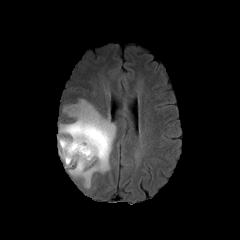
FLAIR magnetic resonance.
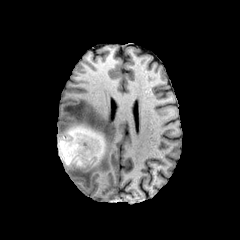
Same slice, T1-weighted MR image.
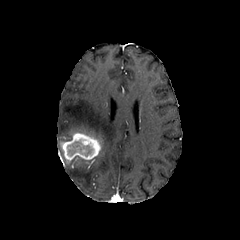
Same slice, post-contrast T1-weighted MR.
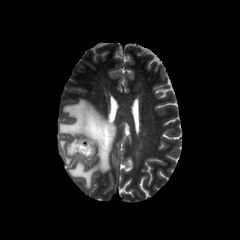
T2-weighted MR image of the same slice.
Brain
The enhancing tumor is bounded by <box>63,133,100,159</box>. 3 non-enhancing tumor core regions are located at <box>64,125,106,157</box>, <box>60,141,90,165</box>, <box>66,139,93,157</box>. The edema is located at <box>59,99,116,188</box>.